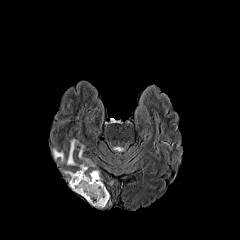
FLAIR MRI.
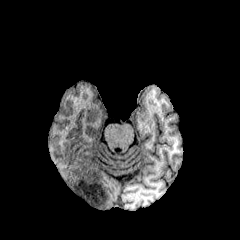
T1-weighted magnetic resonance of the same slice.
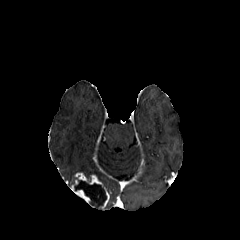
Same slice, post-contrast T1-weighted magnetic resonance.
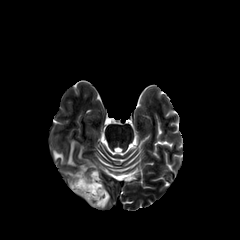
T2-weighted MRI.
Brain.
Edema at {"x1": 52, "y1": 148, "x2": 65, "y2": 161}, {"x1": 67, "y1": 140, "x2": 78, "y2": 165}, {"x1": 78, "y1": 144, "x2": 96, "y2": 165}.
Enhancing tumor at {"x1": 101, "y1": 187, "x2": 109, "y2": 208}, {"x1": 71, "y1": 185, "x2": 90, "y2": 203}, {"x1": 88, "y1": 174, "x2": 103, "y2": 187}, {"x1": 73, "y1": 171, "x2": 87, "y2": 181}.
Non-enhancing tumor core at {"x1": 70, "y1": 173, "x2": 107, "y2": 209}.